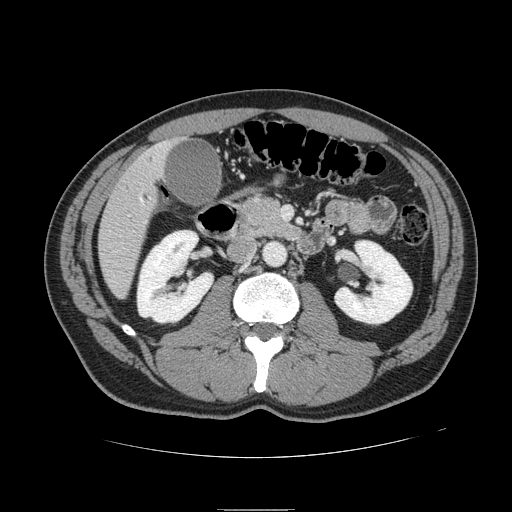 CT slice
<segmentation>
  <pancreas>box(239, 198, 301, 239)</pancreas>
</segmentation>